Slice 23 of 86; CT

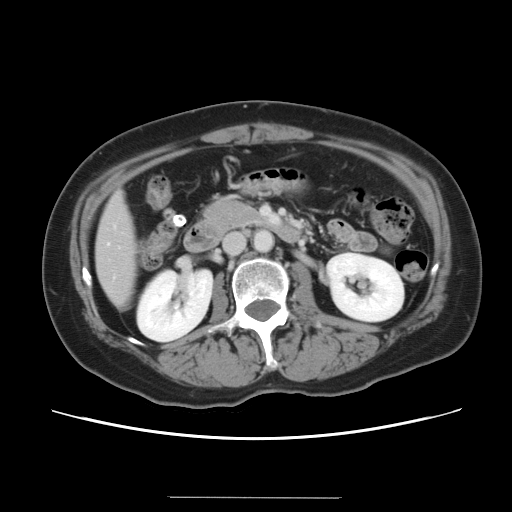
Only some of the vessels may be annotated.
<segmentation>
  <hepatic_vessel>left=113, top=226, right=114, bottom=228; left=113, top=277, right=114, bottom=278; left=107, top=243, right=108, bottom=245</hepatic_vessel>
</segmentation>